Image width 486 mm; Abdomen; Slice 41/48; CT image 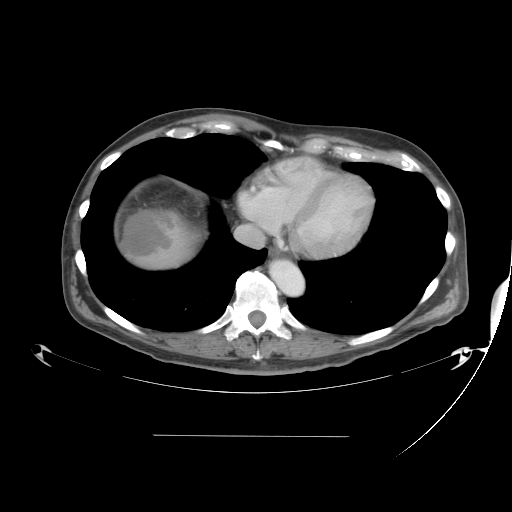

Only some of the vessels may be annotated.
<segmentation>
  <liver_tumor>{"x1": 119, "y1": 210, "x2": 171, "y2": 255}</liver_tumor>
</segmentation>